Field of view 350 mm wide, 0.70 mm slice spacing; CT image; Image size 512x512

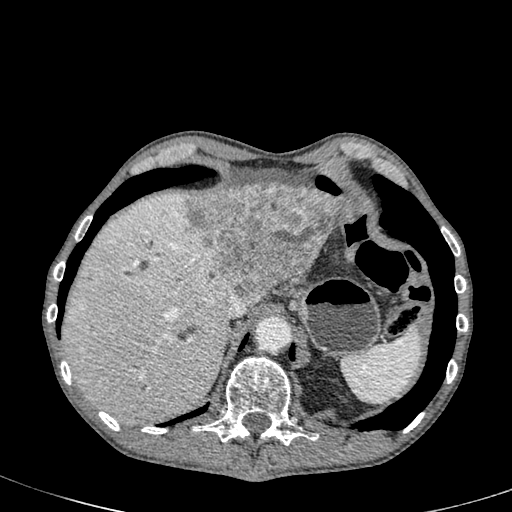
4 liver regions are located at box(335, 198, 348, 220); box(285, 273, 301, 281); box(245, 278, 283, 306); box(61, 193, 238, 425). The focal liver lesion is bounded by box(185, 183, 340, 304).